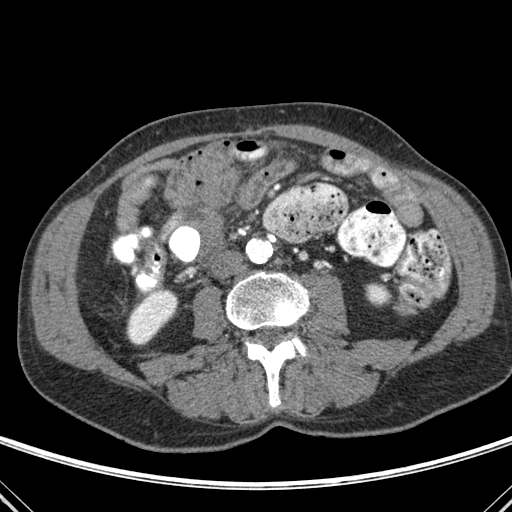
CT
2 kidney regions are located at x1=128, y1=291, x2=176, y2=343; x1=369, y1=287, x2=385, y2=302. 2 bone regions are bounded by x1=226, y1=272, x2=309, y2=330; x1=244, y1=335, x2=306, y2=406.